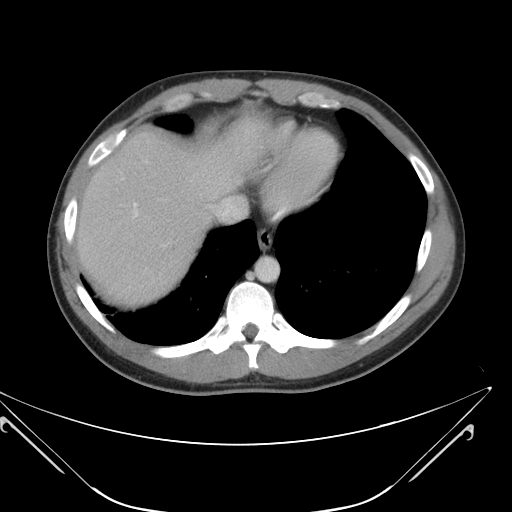 Computed tomography
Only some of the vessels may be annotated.
2 hepatic vessel regions are bounded by [x1=217, y1=198, x2=241, y2=218], [x1=133, y1=203, x2=137, y2=216].